Field of view 350x350 mm; Slice index 54; 512x512 px; CT slice
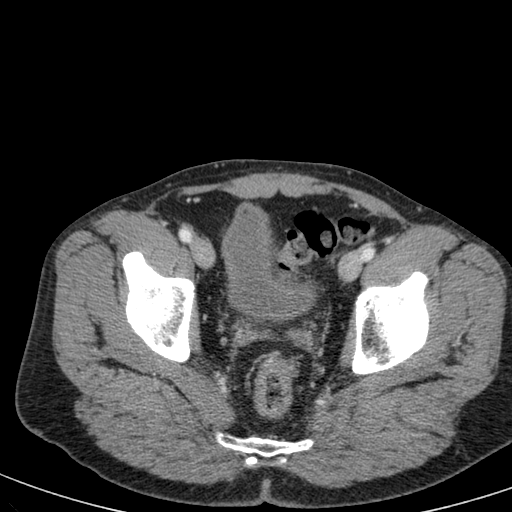

Annotated regions:
• urinary bladder: box=[222, 203, 311, 318]